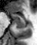
MR. The posterior hippocampus is at <box>14,20,25,28</box>. The anterior hippocampus is at <box>11,13,24,19</box>.